FLAIR magnetic resonance.
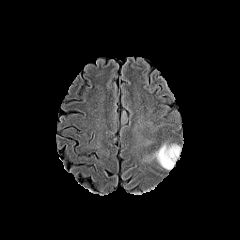
T1-weighted magnetic resonance.
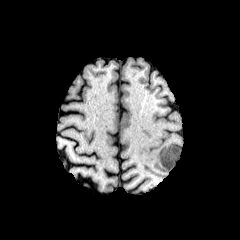
Post-contrast T1-weighted magnetic resonance.
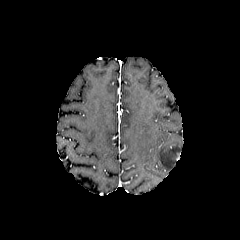
T2-weighted MR image.
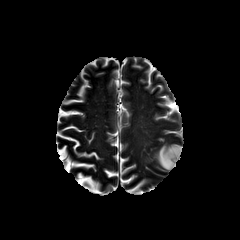
<segmentation>
  <edema>[157, 145, 181, 169]</edema>
</segmentation>